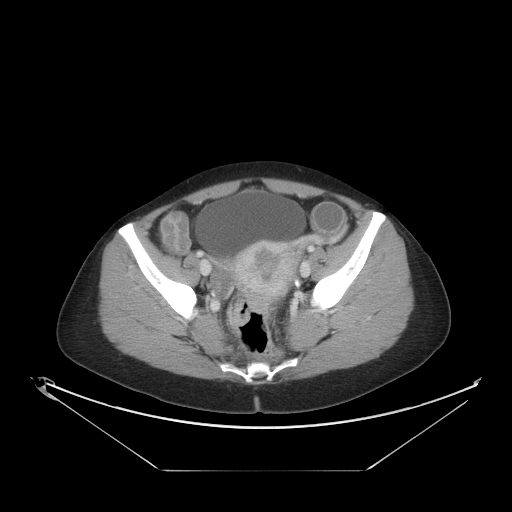
CT
2 colon tumor regions are located at x1=227, y1=299, x2=250, y2=337; x1=246, y1=296, x2=263, y2=313.